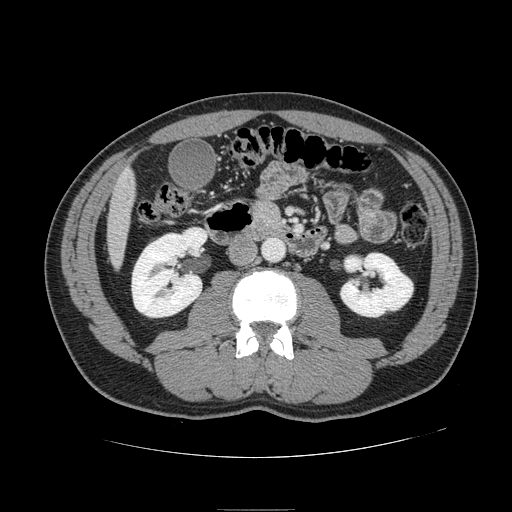
Abdomen. CT.
Segmented structures:
• pancreas: left=255, top=201, right=281, bottom=228